Head.
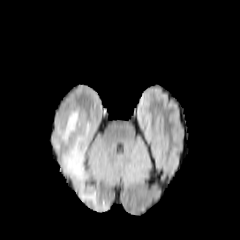
FLAIR MR.
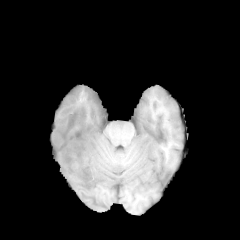
Same slice, T1-weighted magnetic resonance.
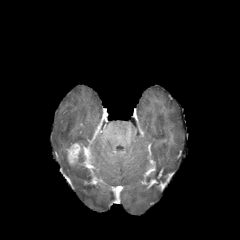
Same slice, post-contrast T1-weighted MR image.
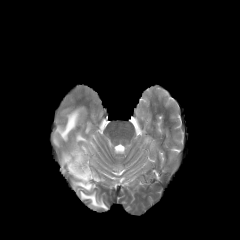
Same slice, T2-weighted magnetic resonance.
Enhancing tumor: bounding box (x1=65, y1=142, x2=82, y2=165).
Edema: bounding box (x1=54, y1=111, x2=82, y2=151), (x1=60, y1=150, x2=105, y2=208), (x1=74, y1=135, x2=86, y2=144).